Slice 20 of 30; CT image; Liver; Image width 412 mm

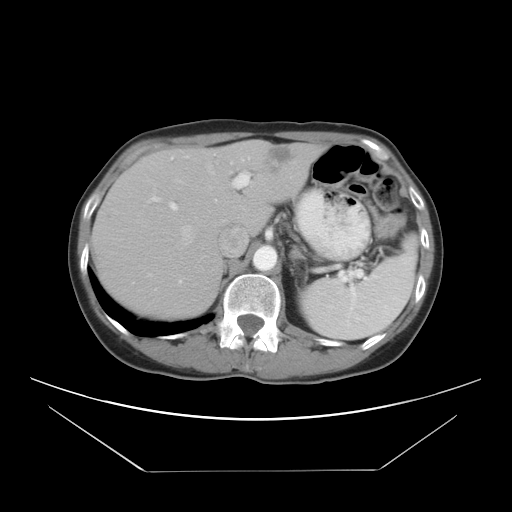

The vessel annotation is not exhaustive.
Hepatic vessel: x1=168, y1=201, x2=173, y2=207; x1=181, y1=225, x2=191, y2=243; x1=178, y1=279, x2=180, y2=282; x1=219, y1=186, x2=221, y2=187; x1=171, y1=156, x2=172, y2=158; x1=238, y1=177, x2=244, y2=183; x1=148, y1=194, x2=160, y2=201; x1=184, y1=155, x2=187, y2=156; x1=240, y1=156, x2=248, y2=161; x1=291, y1=161, x2=294, y2=163; x1=230, y1=170, x2=253, y2=187; x1=214, y1=199, x2=216, y2=201.
Liver tumor: x1=265, y1=148, x2=294, y2=172.